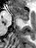

MR image. The posterior hippocampus lies within <bbox>23, 20, 28, 22</bbox>. The anterior hippocampus lies within <bbox>10, 6, 28, 19</bbox>.